FLAIR magnetic resonance.
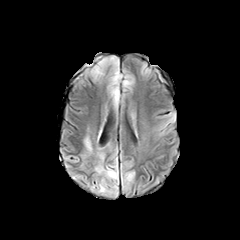
T1-weighted MR.
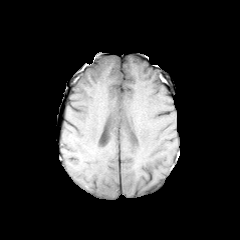
Post-contrast T1-weighted MR.
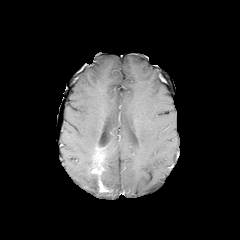
T2-weighted MR.
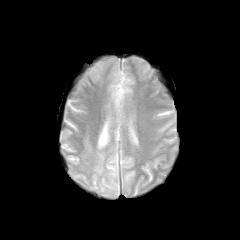
Edema: (left=102, top=162, right=118, bottom=194).
Non-enhancing tumor core: (left=95, top=152, right=104, bottom=171).
Enhancing tumor: (left=99, top=182, right=109, bottom=192).